Hippocampus. MRI.
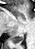

The posterior hippocampus lies within [11, 34, 23, 43].